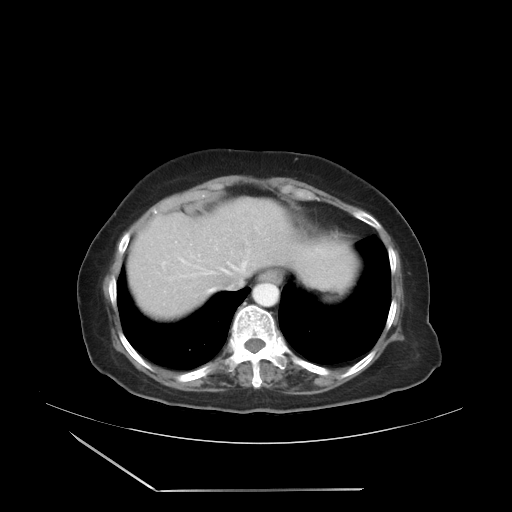 CT slice, Liver, Image size 512x512
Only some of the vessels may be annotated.
Findings:
* hepatic vessel: 248, 250, 249, 252; 238, 278, 242, 284; 180, 274, 183, 276; 222, 268, 228, 273; 193, 265, 213, 275; 179, 258, 189, 264; 199, 254, 199, 257; 191, 255, 192, 256; 228, 261, 246, 272; 228, 285, 233, 288; 162, 261, 165, 268